FLAIR MR.
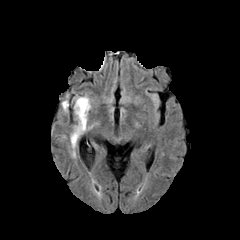
T1-weighted MR.
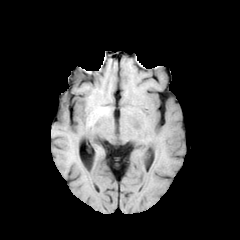
Post-contrast T1-weighted MRI.
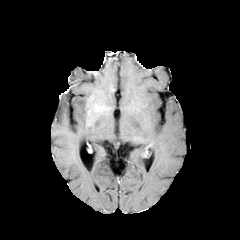
T2-weighted MR image.
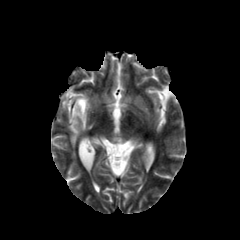
240x240 px
The non-enhancing tumor core is located at 78:98:88:109. The edema is bounded by 62:94:97:156.